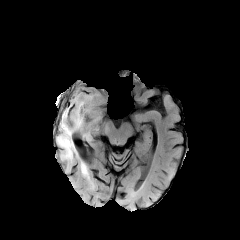
FLAIR MRI.
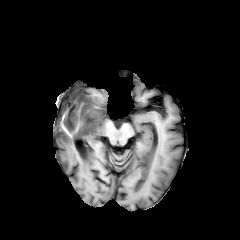
T1-weighted MR image.
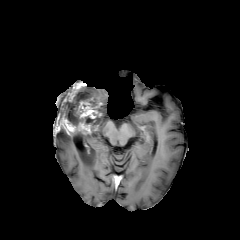
Post-contrast T1-weighted MR.
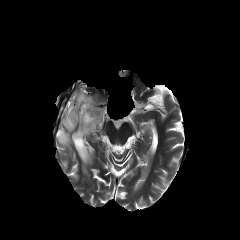
Same slice, T2-weighted MR.
240x240 px
The non-enhancing tumor core appears at box=[64, 84, 101, 131]. 3 enhancing tumor regions are located at box=[78, 122, 92, 133]; box=[58, 116, 76, 134]; box=[78, 101, 95, 118]. 3 edema regions are located at box=[56, 132, 88, 177]; box=[59, 100, 77, 117]; box=[78, 86, 101, 111].